CT, 512x512, Lower abdomen, Slice 51/343
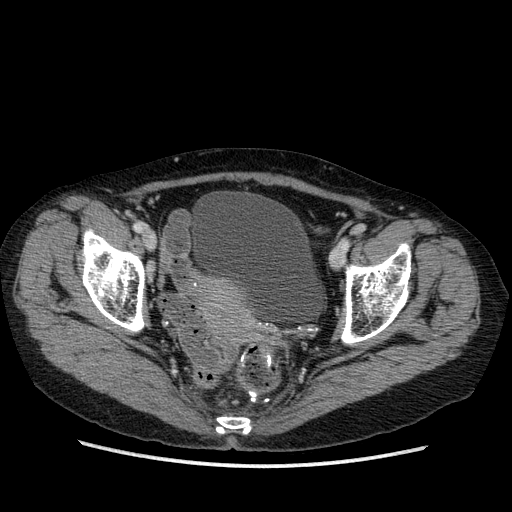

Urinary bladder at bbox=[187, 190, 326, 323].